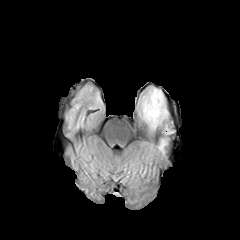
FLAIR MRI.
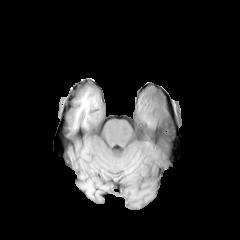
T1-weighted MRI.
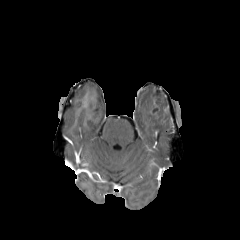
Post-contrast T1-weighted magnetic resonance of the same slice.
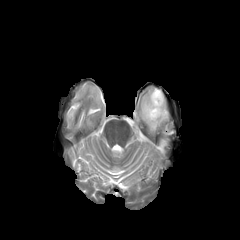
T2-weighted MR of the same slice.
Image size 240x240; Brain
{
  "edema": [
    "bbox=[152, 137, 168, 157]",
    "bbox=[136, 86, 157, 132]"
  ],
  "non-enhancing_tumor_core": [
    "bbox=[147, 87, 173, 133]"
  ]
}